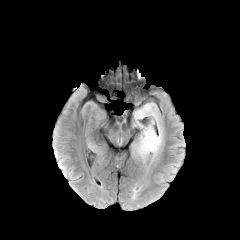
FLAIR MR image.
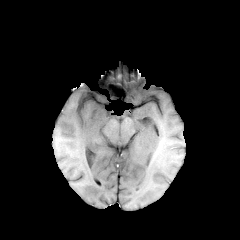
T1-weighted MR.
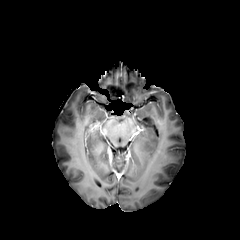
Same slice, post-contrast T1-weighted magnetic resonance.
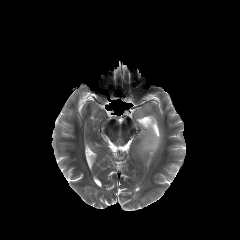
T2-weighted MR image.
Edema at [133, 102, 163, 160].